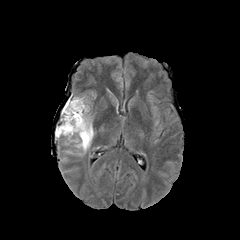
FLAIR MR image.
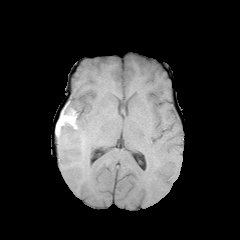
Same slice, T1-weighted magnetic resonance.
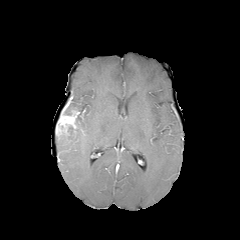
Post-contrast T1-weighted MR.
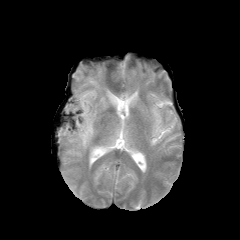
T2-weighted MR image of the same slice.
{
  "edema": [
    "<box>55,91,95,155</box>"
  ],
  "enhancing_tumor": [
    "<box>60,115,75,127</box>"
  ],
  "non-enhancing_tumor_core": [
    "<box>56,116,75,136</box>",
    "<box>62,106,86,119</box>"
  ]
}